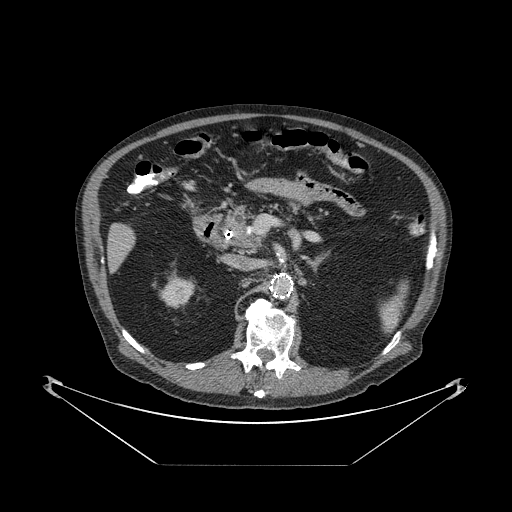

CT slice | 512x512
{"pancreas": ["(288,202,299,211)", "(223,208,260,249)"], "pancreatic_tumor": ["(230,215,246,240)"]}